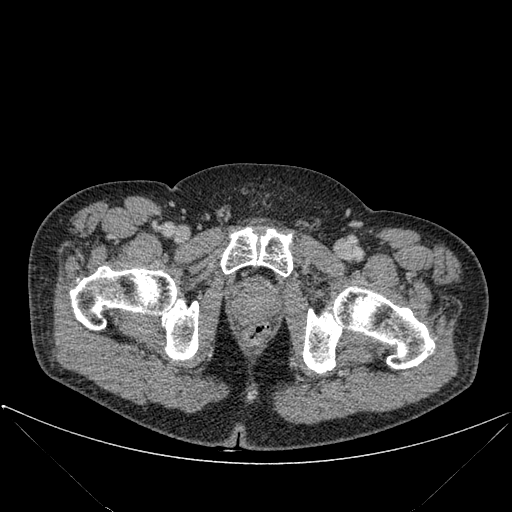

Image size 512x512. CT scan slice.

- bone: {"x1": 70, "y1": 266, "x2": 198, "y2": 359}, {"x1": 303, "y1": 287, "x2": 434, "y2": 373}, {"x1": 221, "y1": 227, "x2": 292, "y2": 276}